CT scan slice. 512x512. Liver.

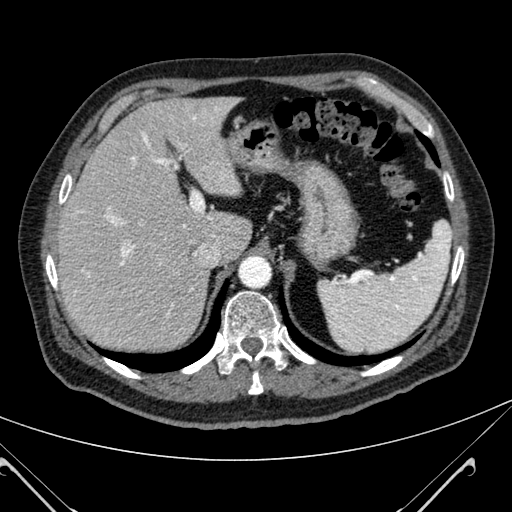 Liver — 59, 95, 251, 352.